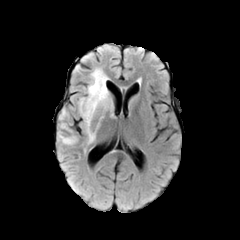
FLAIR MR.
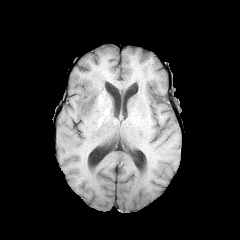
T1-weighted MRI of the same slice.
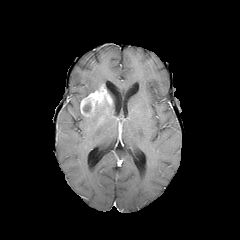
Same slice, post-contrast T1-weighted MR.
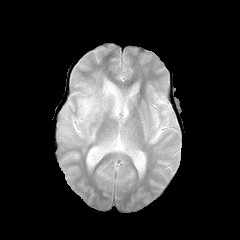
Same slice, T2-weighted magnetic resonance.
240x240 px. Head.
Enhancing tumor = {"x1": 80, "y1": 84, "x2": 111, "y2": 116}.
Non-enhancing tumor core = {"x1": 83, "y1": 104, "x2": 93, "y2": 116}.
Edema = {"x1": 57, "y1": 110, "x2": 79, "y2": 145}, {"x1": 76, "y1": 67, "x2": 113, "y2": 144}.